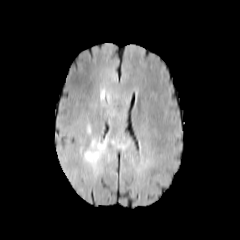
FLAIR magnetic resonance.
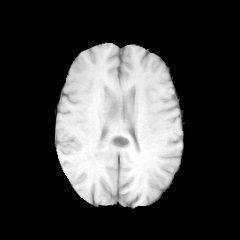
T1-weighted MRI of the same slice.
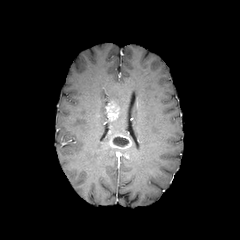
Post-contrast T1-weighted MRI of the same slice.
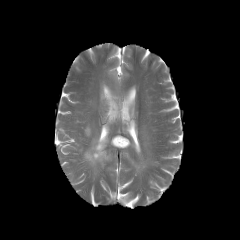
Same slice, T2-weighted MR image.
Head
Non-enhancing tumor core: bounding box [x1=112, y1=137, x2=129, y2=146].
Edema: bounding box [x1=83, y1=138, x2=109, y2=169], [x1=104, y1=97, x2=122, y2=118].
Enhancing tumor: bounding box [x1=104, y1=100, x2=120, y2=121], [x1=110, y1=135, x2=132, y2=149].